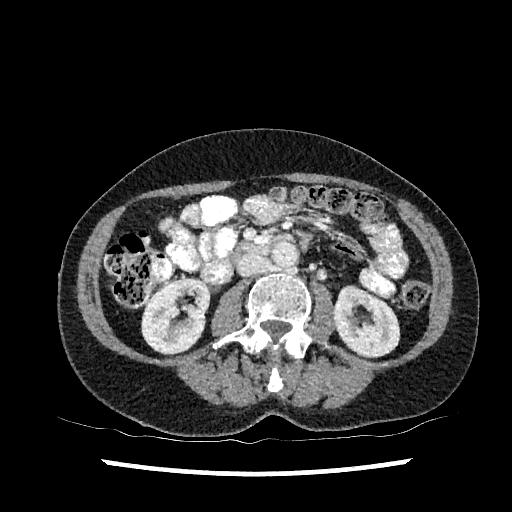 CT slice
<segmentation>
  <kidney>x1=142, y1=279, x2=209, y2=353; x1=334, y1=287, x2=399, y2=356</kidney>
</segmentation>